FLAIR MR image.
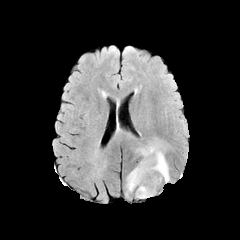
T1-weighted magnetic resonance.
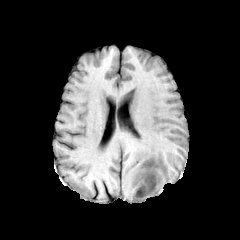
Post-contrast T1-weighted MR image.
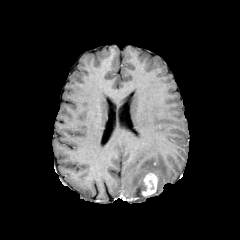
T2-weighted magnetic resonance.
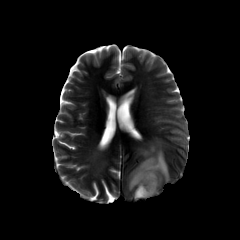
Head
Edema — box=[126, 145, 170, 198].
Enhancing tumor — box=[141, 172, 158, 196].